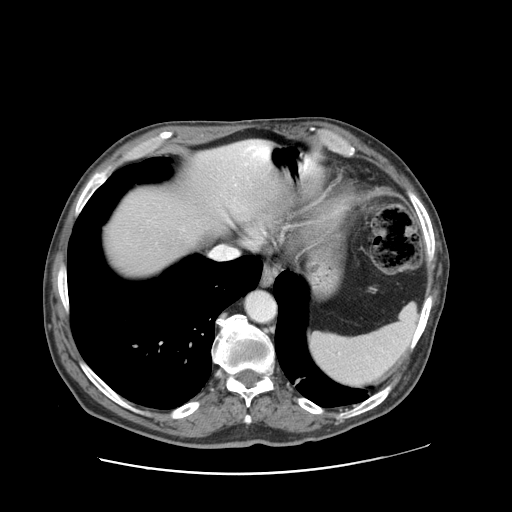
CT slice, 512x512 px
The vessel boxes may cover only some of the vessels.
Findings:
• hepatic vessel: bbox(245, 150, 247, 151)